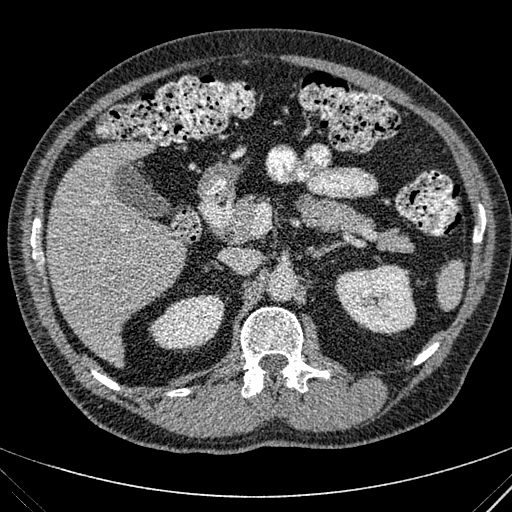 Abdomen. 512x512 px. CT image.

The liver appears at (left=46, top=142, right=185, bottom=364). 2 kidney regions are located at (left=336, top=266, right=415, bottom=332), (left=151, top=295, right=224, bottom=348).